FLAIR MR.
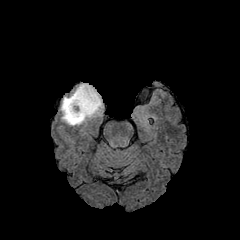
T1-weighted magnetic resonance.
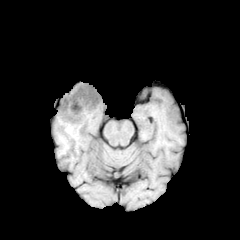
Post-contrast T1-weighted MR.
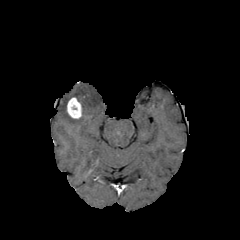
T2-weighted MRI.
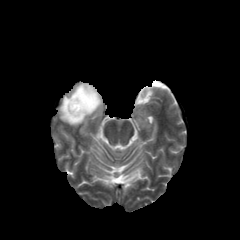
240x240. Head.
Findings:
* enhancing tumor: bbox=[67, 98, 84, 120]
* edema: bbox=[60, 83, 103, 126]